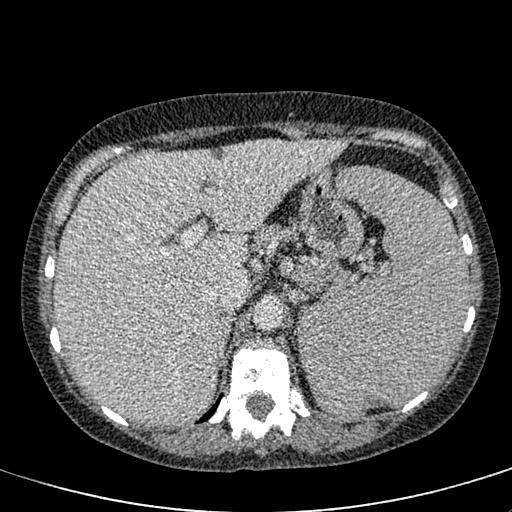

Liver | Computed tomography
The liver appears at bbox=[55, 140, 346, 423].